Image width 378 mm, Computed tomography, Image size 512x512, Slice 19 of 40

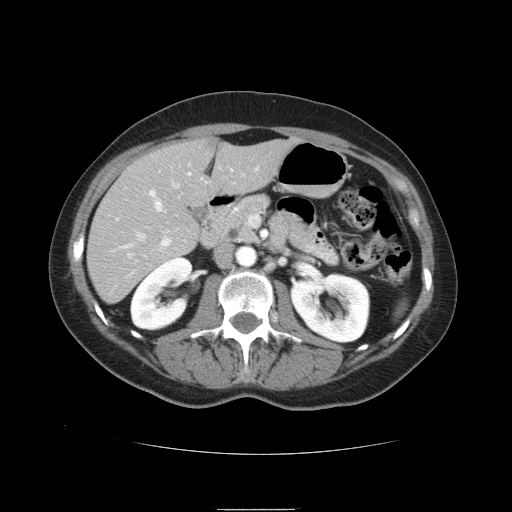

{"spleen": ["bbox(397, 299, 407, 314)"]}